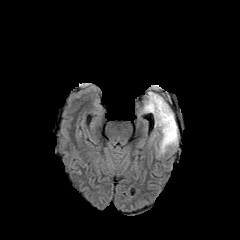
FLAIR magnetic resonance.
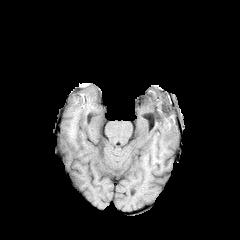
Same slice, T1-weighted magnetic resonance.
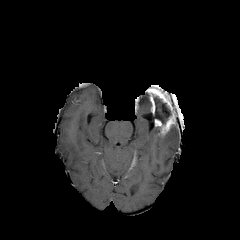
Post-contrast T1-weighted MRI of the same slice.
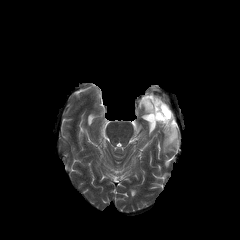
Same slice, T2-weighted MR.
<segmentation>
  <edema>(142, 103, 149, 113), (153, 127, 179, 155)</edema>
  <enhancing_tumor>(154, 110, 175, 133), (147, 86, 170, 113)</enhancing_tumor>
  <non-enhancing_tumor_core>(150, 98, 170, 129), (157, 89, 172, 110), (144, 94, 151, 110)</non-enhancing_tumor_core>
</segmentation>